CT; Image size 512x512; Field of view 408 mm wide, 0.80 mm slice spacing; Liver; Slice index 79 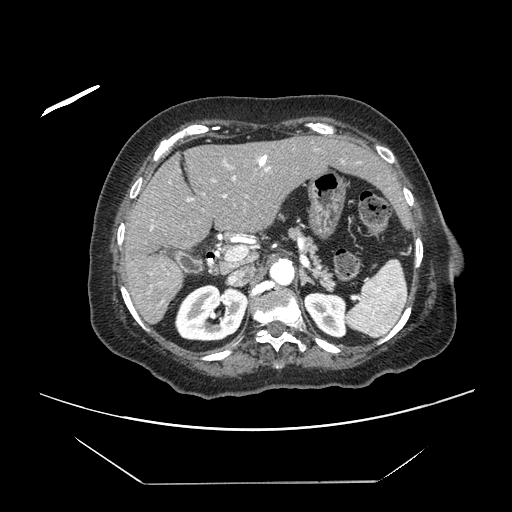

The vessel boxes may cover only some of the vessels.
{
  "hepatic_vessel": [
    "<bbox>227, 246, 247, 261</bbox>"
  ]
}